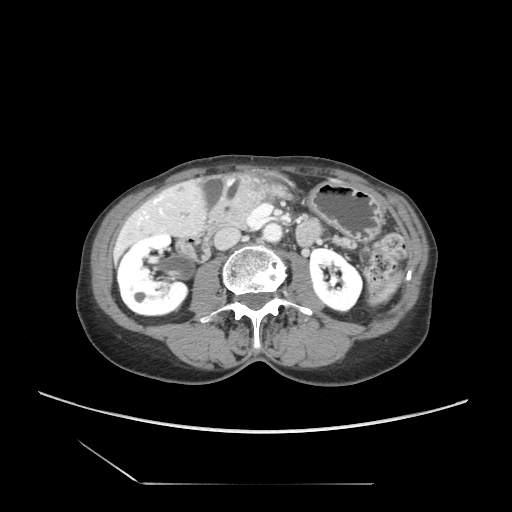
CT
2 pancreas regions are bounded by 335:238:355:248, 232:185:290:225.